512x512 px | CT | Slice 47/97
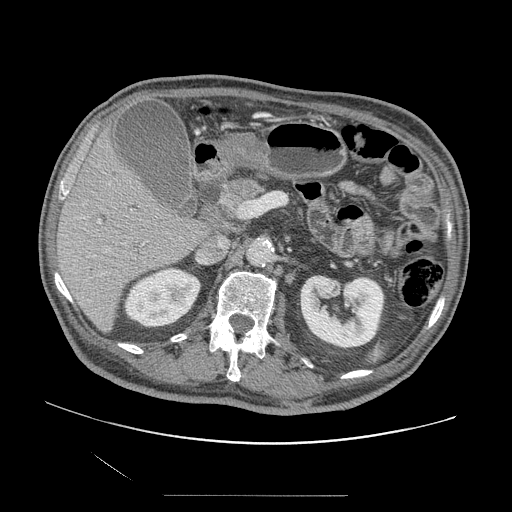
Pancreas — 219,176,265,211.
Pancreatic tumor — 227,179,260,198.